FLAIR MR.
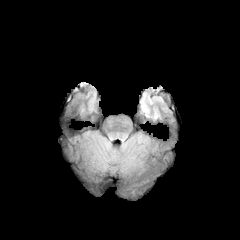
T1-weighted magnetic resonance.
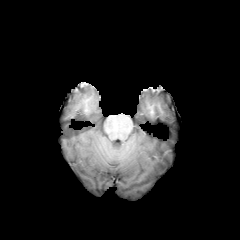
Post-contrast T1-weighted MR image.
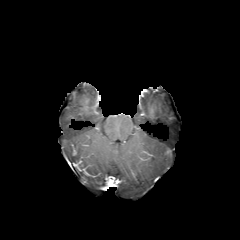
T2-weighted MRI.
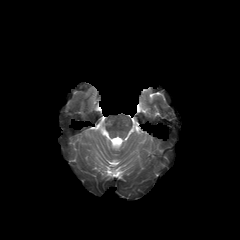
Head
Edema: bounding box 142, 100, 149, 113.